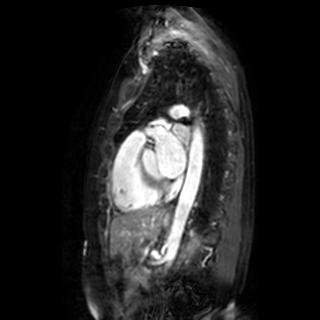
MR image; Heart
Left atrium: bbox(155, 124, 189, 177).